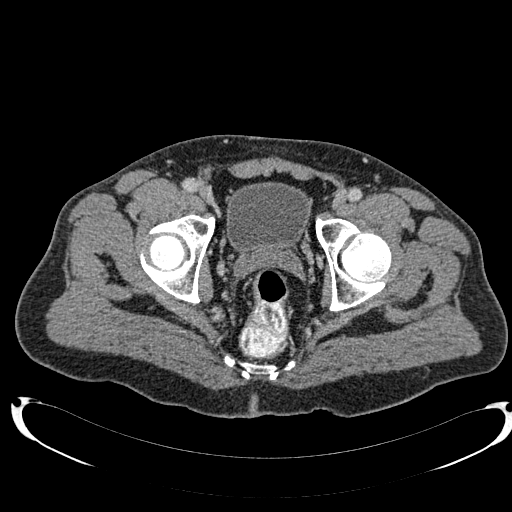

512x512. CT scan slice. * urinary bladder: 226,182,309,260